CT image 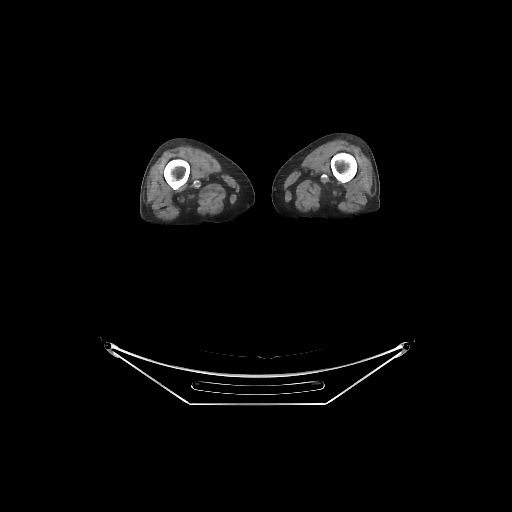

bone: [331, 153, 356, 182], [164, 159, 189, 189]